FLAIR MR image.
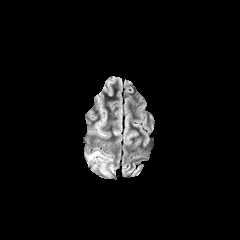
T1-weighted MR image.
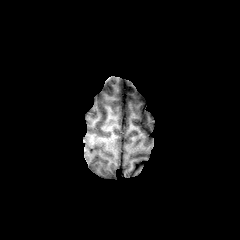
Post-contrast T1-weighted MR.
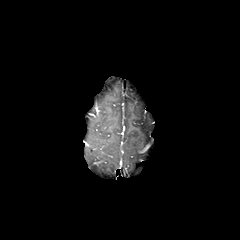
T2-weighted MR.
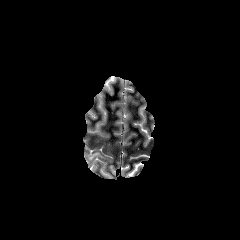
Head
{"edema": ["[90,152,107,160]"]}